Head
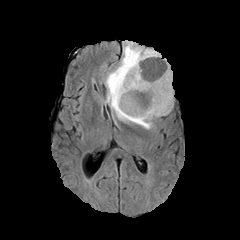
FLAIR MR.
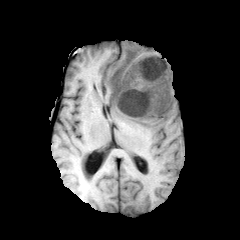
T1-weighted magnetic resonance of the same slice.
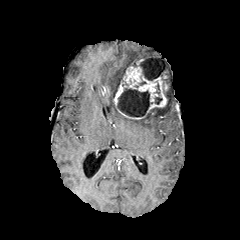
Post-contrast T1-weighted MR image.
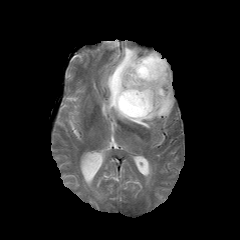
T2-weighted MRI of the same slice.
<segmentation>
  <edema>left=104, top=41, right=173, bottom=129</edema>
  <non-enhancing_tumor_core>left=118, top=88, right=152, bottom=116; left=140, top=57, right=166, bottom=80</non-enhancing_tumor_core>
  <enhancing_tumor>left=112, top=55, right=168, bottom=120</enhancing_tumor>
</segmentation>